FLAIR MR image.
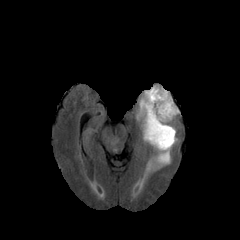
T1-weighted MR.
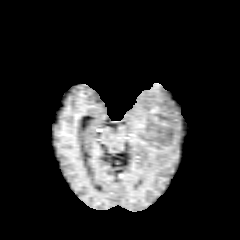
Post-contrast T1-weighted MR.
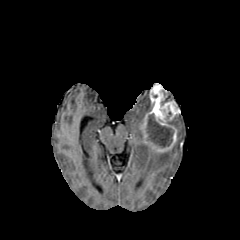
T2-weighted MR image.
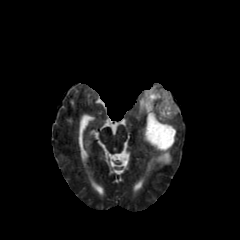
240x240 px
edema:
  - (left=136, top=90, right=149, bottom=121)
  - (left=137, top=149, right=171, bottom=187)
enhancing_tumor:
  - (left=142, top=83, right=180, bottom=152)
non-enhancing_tumor_core:
  - (left=147, top=115, right=173, bottom=147)